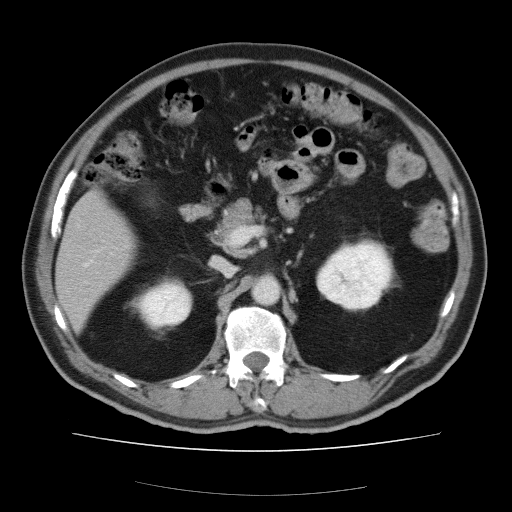
512x512 px; Computed tomography; Abdomen

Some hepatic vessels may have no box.
Hepatic vessel: <box>84,259,92,265</box>.